CT image

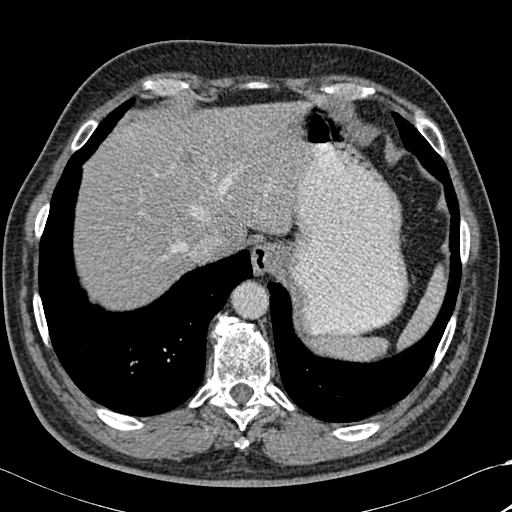

Segmented structures:
* bone: 33 295 47 342, 334 423 378 440, 417 117 444 155, 460 221 464 262, 97 409 142 430, 236 440 247 447, 35 205 48 236, 145 80 182 93, 466 223 469 260, 72 120 96 149, 434 318 455 366, 190 316 293 430, 344 85 373 96
* lung: 267 112 461 422, 257 251 263 264, 38 98 252 416
* liver lesion: 180 149 194 164
* liver: 75 103 307 306